CT. 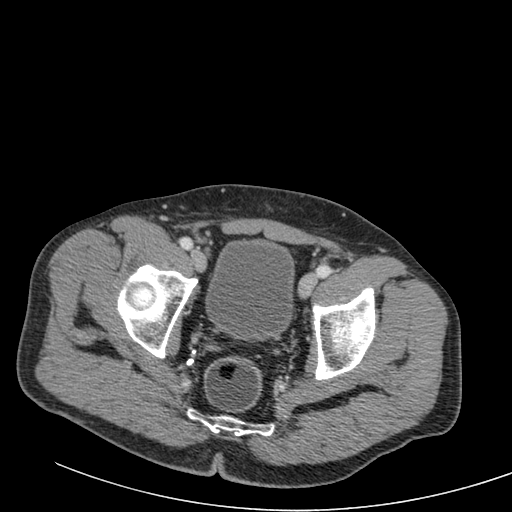 urinary_bladder:
  - x1=206, y1=240, x2=294, y2=340